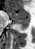 Magnetic resonance; Hippocampus; 35x49
posterior_hippocampus:
  - 14:21:29:27
anterior_hippocampus:
  - 9:9:29:21